Slice 257/424. CT scan slice. 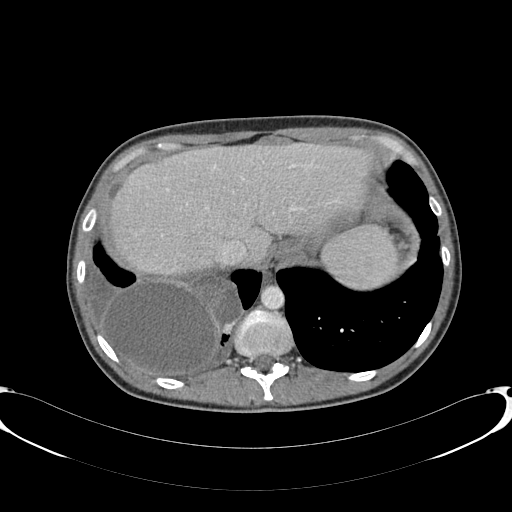
The liver is located at box(112, 143, 372, 274).